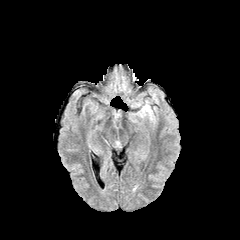
FLAIR MR.
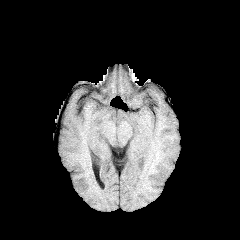
T1-weighted MR.
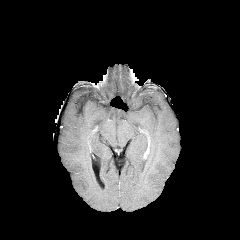
Post-contrast T1-weighted MR image.
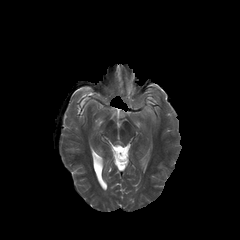
T2-weighted MR of the same slice.
240x240, Brain
Edema — (left=138, top=100, right=153, bottom=119).